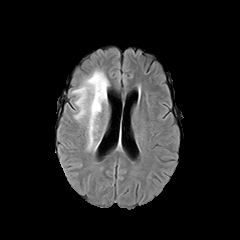
FLAIR MRI.
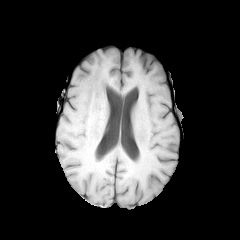
T1-weighted MR image of the same slice.
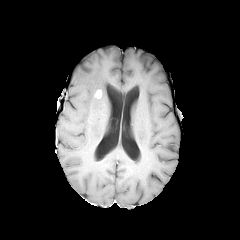
Same slice, post-contrast T1-weighted MR.
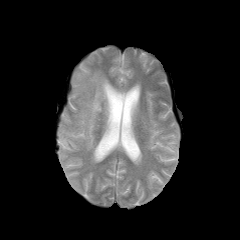
Same slice, T2-weighted MR.
240x240
<segmentation>
  <enhancing_tumor>95:90:101:98</enhancing_tumor>
  <edema>72:68:110:151</edema>
</segmentation>